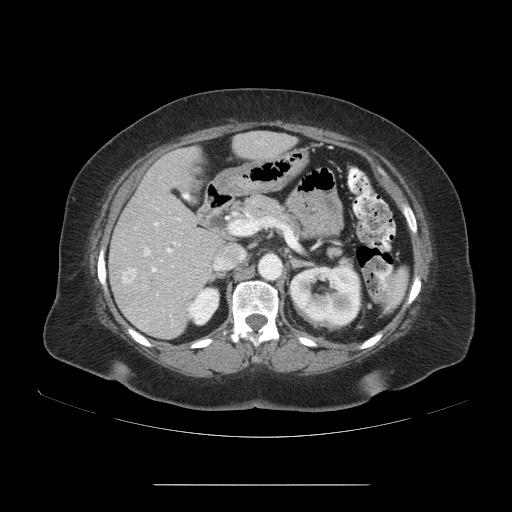

CT scan slice. Liver.

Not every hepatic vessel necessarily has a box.
Hepatic vessel = [166, 249, 169, 251], [225, 246, 243, 260], [154, 222, 156, 224], [151, 269, 154, 271], [213, 256, 233, 269], [232, 221, 258, 233], [173, 242, 176, 244], [144, 249, 148, 255].
Liver tumor = [123, 267, 145, 288].